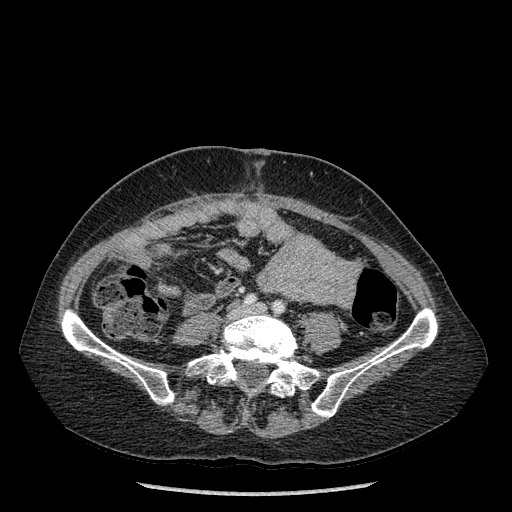

Image size 512x512 | CT slice
3 bone regions are bounded by box(311, 308, 437, 417); box(187, 312, 319, 397); box(61, 309, 174, 405).